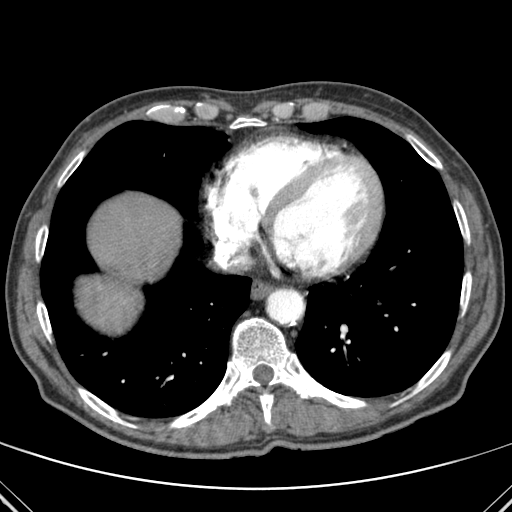
CT slice | Image size 512x512 | Liver
{"liver": ["bbox=[78, 192, 181, 331]"], "lung": ["bbox=[40, 120, 251, 417]", "bbox=[295, 117, 463, 396]"], "bone": ["bbox=[170, 318, 366, 427]", "bbox=[408, 136, 441, 168]", "bbox=[413, 351, 450, 393]", "bbox=[230, 117, 264, 128]", "bbox=[454, 201, 469, 241]", "bbox=[37, 302, 51, 339]", "bbox=[78, 388, 135, 427]", "bbox=[259, 393, 273, 425]", "bbox=[35, 226, 47, 260]", "bbox=[460, 272, 471, 310]", "bbox=[148, 105, 166, 113]", "bbox=[58, 151, 84, 185]"]}